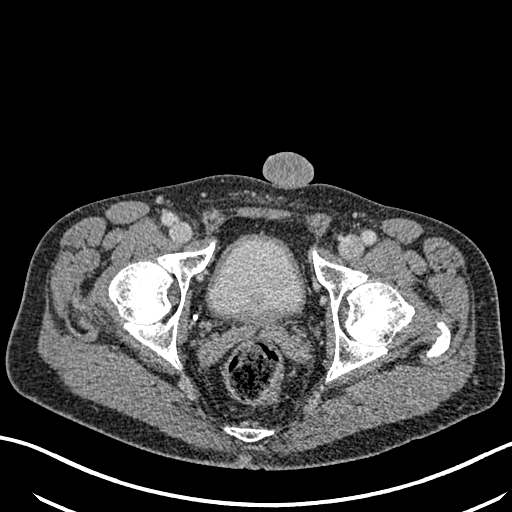 Computed tomography, 512x512

<segmentation>
  <urinary_bladder>bbox(209, 235, 301, 323)</urinary_bladder>
</segmentation>